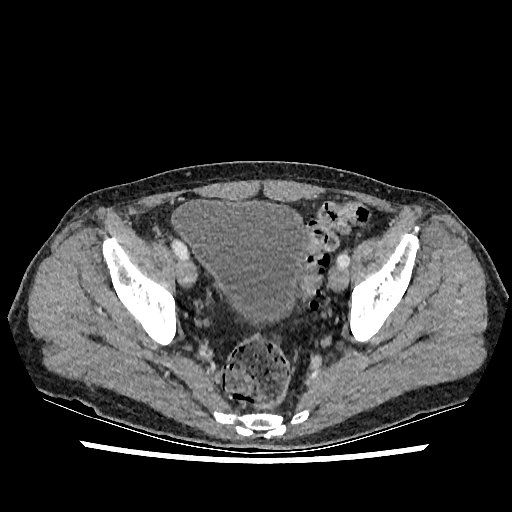
512x512 px. CT.
The urinary bladder is located at box=[178, 199, 309, 328].